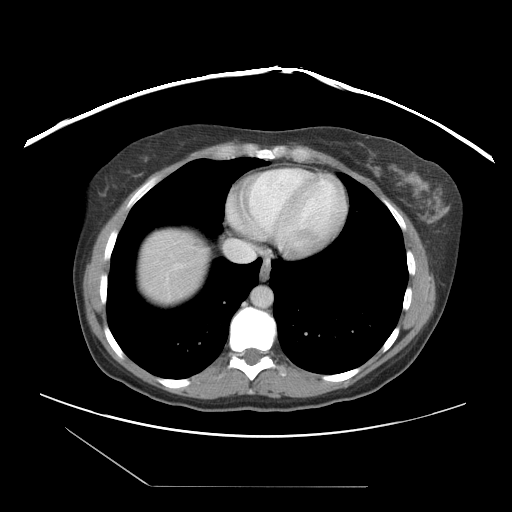

CT image | Liver
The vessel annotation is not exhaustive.
{"hepatic_vessel": ["left=173, top=264, right=184, bottom=268", "left=226, top=241, right=254, bottom=260"]}